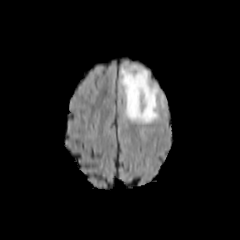
FLAIR MR image.
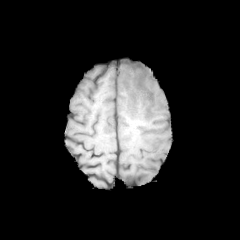
T1-weighted MR.
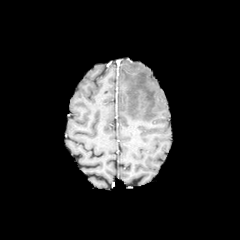
Post-contrast T1-weighted MR image of the same slice.
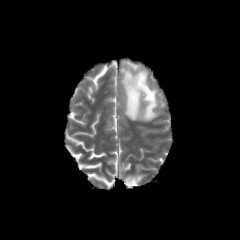
T2-weighted magnetic resonance.
Annotated regions:
- edema: {"x1": 120, "y1": 65, "x2": 159, "y2": 123}